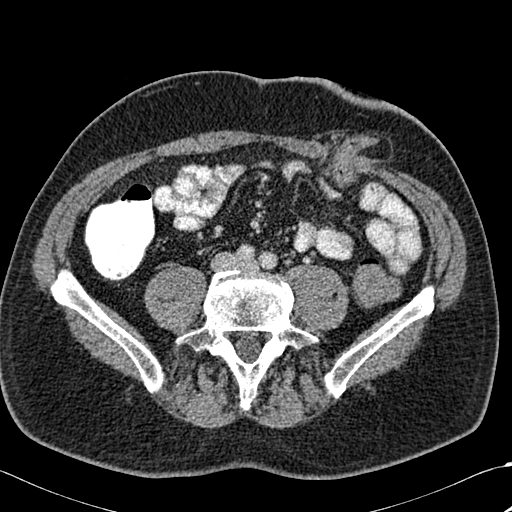

CT image; Image size 512x512
Bone: box=[324, 287, 433, 397]; box=[51, 270, 163, 391]; box=[177, 269, 314, 408].